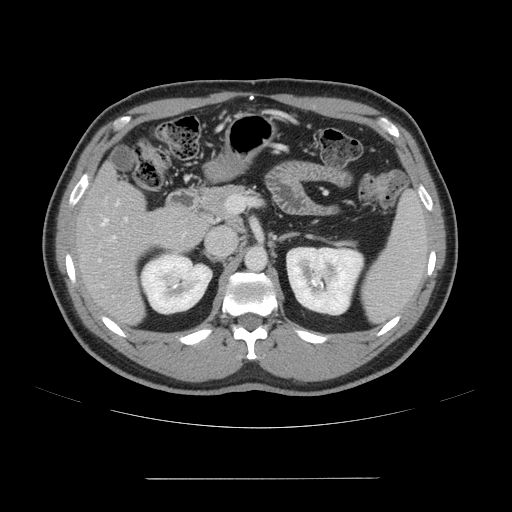
CT slice; Image size 512x512; Liver

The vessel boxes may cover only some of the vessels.
hepatic vessel: (98,260,100,261), (111,236,115,239), (117,200,118,204), (101,219,107,225), (124,218,126,220)